Image size 512x512 | Field of view 355 mm wide, 5.00 mm slice spacing | Computed tomography | Slice 60/90

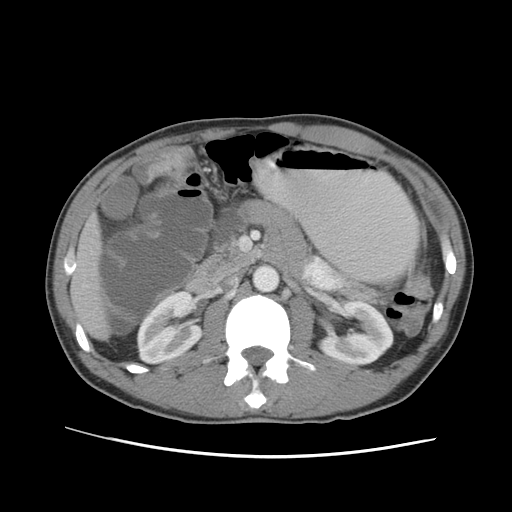 colon tumor: box=[148, 147, 194, 181]